FLAIR magnetic resonance.
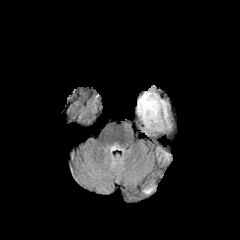
T1-weighted MRI.
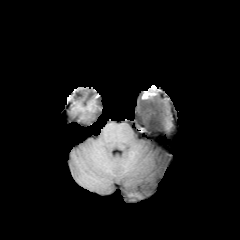
Post-contrast T1-weighted MR.
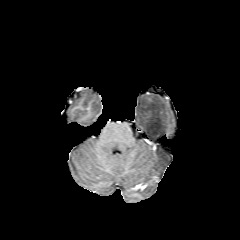
T2-weighted MR.
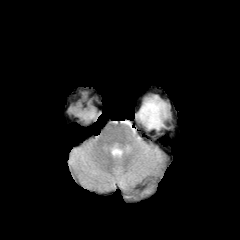
Brain.
The non-enhancing tumor core is located at box=[142, 102, 161, 127]. 3 edema regions are bounded by box=[143, 185, 154, 193]; box=[137, 93, 168, 131]; box=[138, 140, 166, 165].